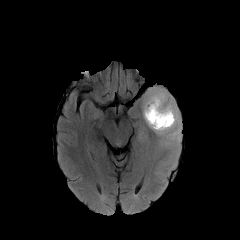
FLAIR MRI.
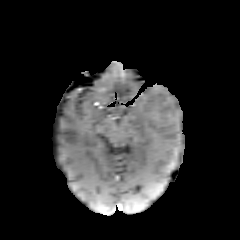
Same slice, T1-weighted magnetic resonance.
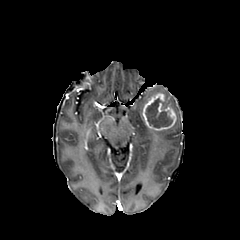
Post-contrast T1-weighted magnetic resonance.
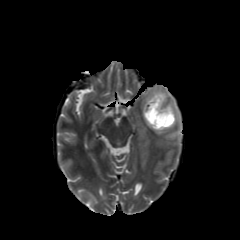
T2-weighted MRI of the same slice.
240x240. Brain.
<segmentation>
  <non-enhancing_tumor_core><box>146,99,172,127</box>, <box>162,96,170,108</box></non-enhancing_tumor_core>
  <enhancing_tumor><box>142,92,176,130</box></enhancing_tumor>
  <edema><box>141,86,182,167</box></edema>
</segmentation>